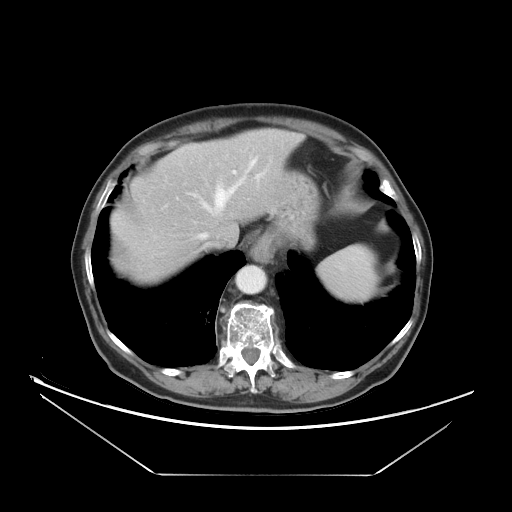
512x512 px | Abdomen | Computed tomography
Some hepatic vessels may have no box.
<segmentation>
  <hepatic_vessel>box=[193, 194, 195, 196]; box=[250, 158, 256, 167]; box=[200, 185, 236, 212]</hepatic_vessel>
</segmentation>